CT. 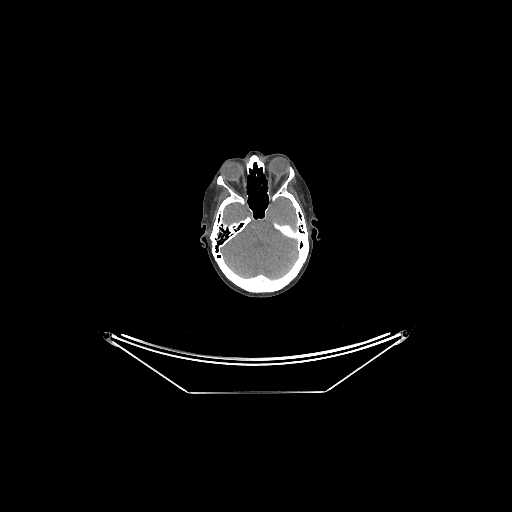
The brain is at bbox=[220, 196, 298, 280].